512x512 | CT
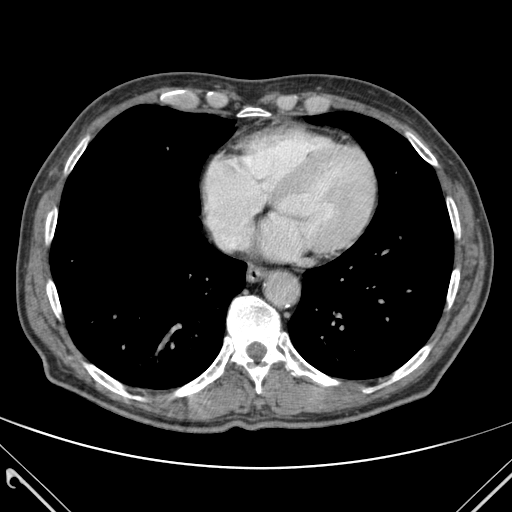
10 bone regions are located at {"x1": 392, "y1": 346, "x2": 429, "y2": 380}, {"x1": 175, "y1": 296, "x2": 337, "y2": 396}, {"x1": 447, "y1": 270, "x2": 459, "y2": 306}, {"x1": 238, "y1": 108, "x2": 270, "y2": 116}, {"x1": 65, "y1": 140, "x2": 86, "y2": 170}, {"x1": 47, "y1": 279, "x2": 60, "y2": 318}, {"x1": 46, "y1": 205, "x2": 56, "y2": 243}, {"x1": 407, "y1": 133, "x2": 436, "y2": 164}, {"x1": 447, "y1": 198, "x2": 459, "y2": 235}, {"x1": 85, "y1": 365, "x2": 139, "y2": 399}. 2 lung regions are bounded by {"x1": 50, "y1": 104, "x2": 246, "y2": 388}, {"x1": 288, "y1": 111, "x2": 453, "y2": 378}.